FLAIR MRI.
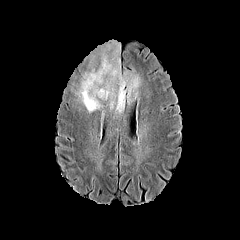
T1-weighted MR.
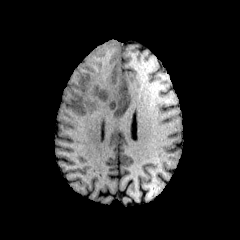
Post-contrast T1-weighted MR.
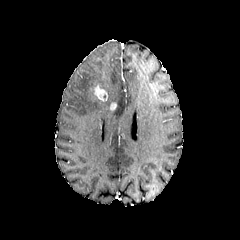
T2-weighted magnetic resonance.
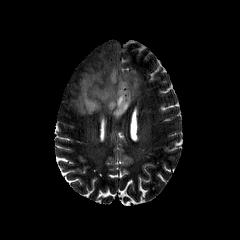
- enhancing tumor: box=[94, 84, 108, 101]
- edema: box=[75, 53, 139, 114]